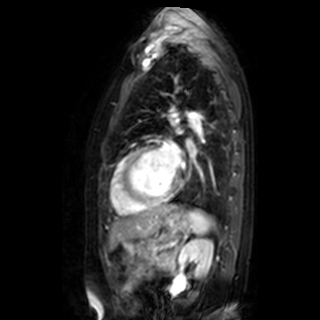

MR. <segmentation>
  <left_atrium><box>186,140,192,149</box>, <box>164,145,179,165</box></left_atrium>
</segmentation>